Heart. MRI. Slice index 73.

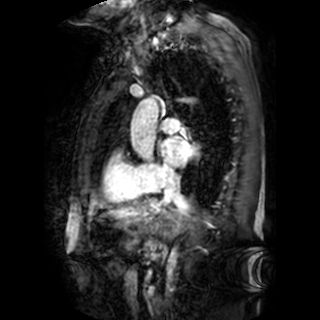 left atrium: x1=161, y1=136, x2=195, y2=165